CT. 512x512 px.

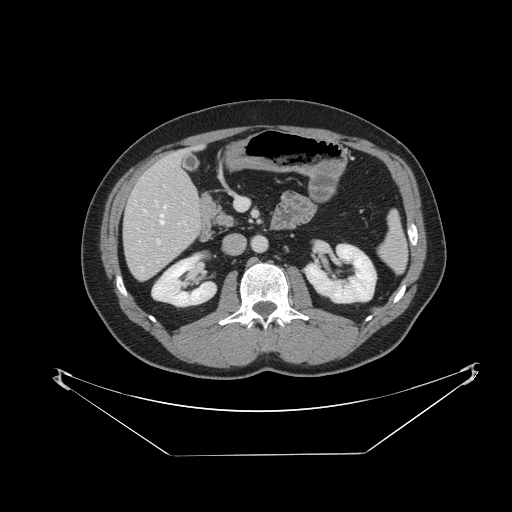

The spleen is bounded by x1=378 y1=211 x2=407 y2=271.